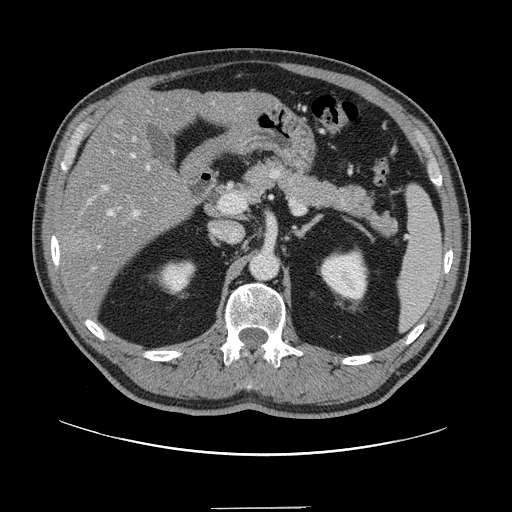 512x512 px, CT scan slice
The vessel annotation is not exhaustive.
{"liver_tumor": ["box(70, 234, 101, 256)"], "hepatic_vessel": ["box(118, 208, 120, 209)", "box(131, 154, 135, 157)", "box(102, 186, 108, 190)", "box(88, 200, 92, 204)", "box(133, 138, 136, 141)", "box(112, 151, 113, 152)", "box(108, 210, 115, 215)", "box(146, 166, 149, 169)", "box(133, 211, 139, 216)"]}